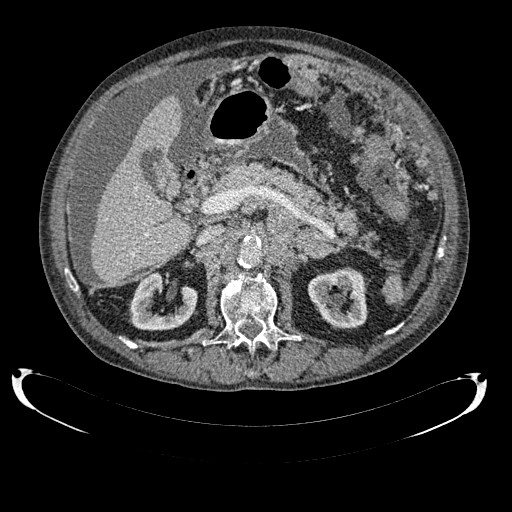 512x512; CT slice; Abdomen

Kidney = region(130, 273, 196, 329); region(308, 269, 366, 327).
Liver = region(91, 95, 191, 284).